Abdomen. 512x512. Field of view 375 mm wide, 1.50 mm slice spacing. CT.

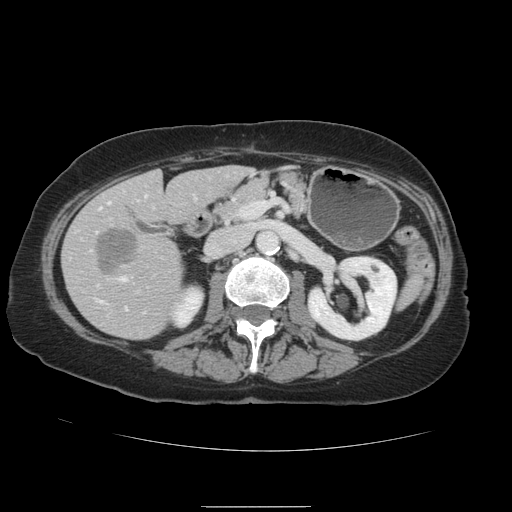

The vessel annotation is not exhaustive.
Annotated regions:
• hepatic vessel: x1=98 y1=208 x2=100 y2=209, x1=145 y1=195 x2=146 y2=196, x1=193 y1=197 x2=195 y2=199, x1=119 y1=277 x2=126 y2=281, x1=107 y1=201 x2=109 y2=203
• liver tumor: x1=97 y1=229 x2=136 y2=274